512x512 px | Computed tomography
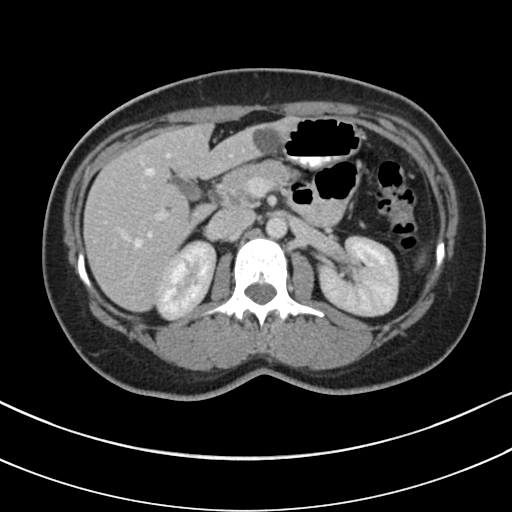
The pancreatic tumor is bounded by [224, 190, 258, 207]. 2 pancreas regions are located at [236, 203, 258, 208], [208, 159, 297, 207].